FLAIR magnetic resonance.
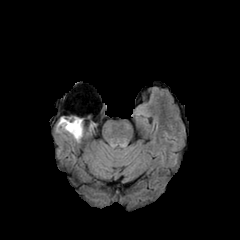
T1-weighted MRI.
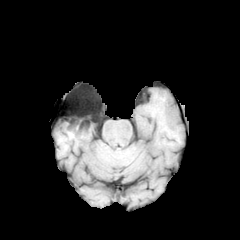
Post-contrast T1-weighted MR.
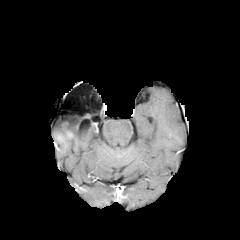
T2-weighted magnetic resonance.
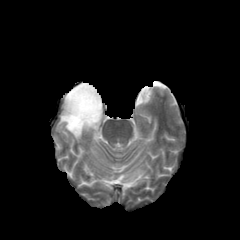
Head
Edema: region(56, 118, 83, 141).
Non-enhancing tumor core: region(61, 116, 83, 131).